CT. Slice 566 of 677. Field of view 367 mm wide, 0.70 mm slice spacing. 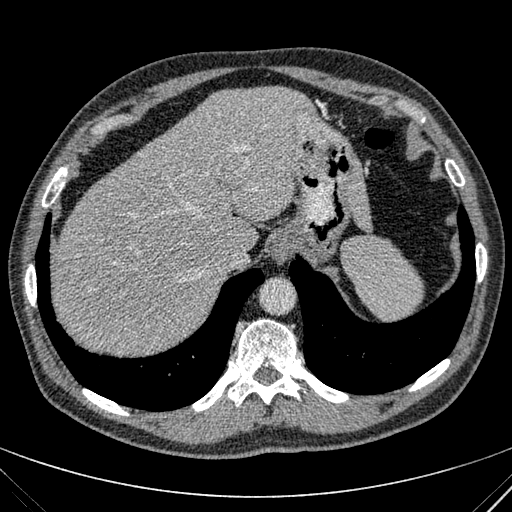
2 liver regions are located at (348,162,370,231), (50,87,331,354).